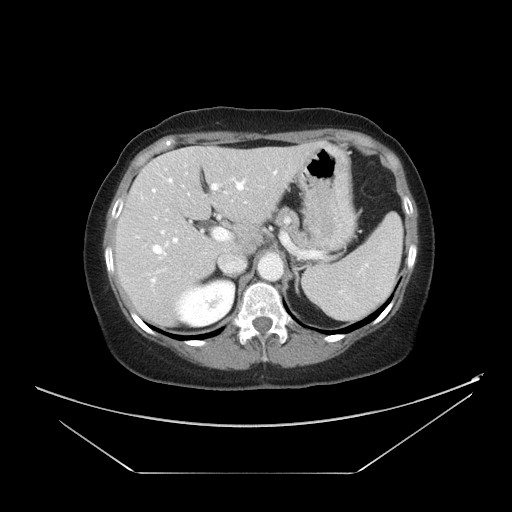
CT image.
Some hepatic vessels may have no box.
{"liver_tumor": ["box=[220, 181, 237, 191]"], "hepatic_vessel": ["box=[166, 242, 168, 245]", "box=[232, 178, 244, 189]", "box=[154, 217, 156, 218]", "box=[273, 171, 276, 173]", "box=[169, 178, 171, 181]", "box=[173, 238, 177, 242]", "box=[152, 189, 155, 191]", "box=[153, 245, 165, 254]", "box=[219, 256, 245, 271]", "box=[212, 183, 218, 189]", "box=[151, 279, 154, 281]", "box=[215, 228, 227, 239]", "box=[161, 231, 163, 233]", "box=[160, 269, 164, 270]"]}